FLAIR MR image.
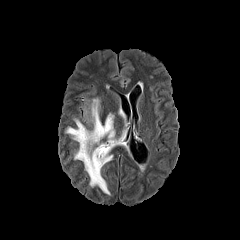
T1-weighted magnetic resonance.
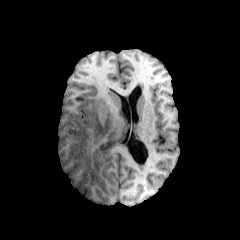
Post-contrast T1-weighted magnetic resonance.
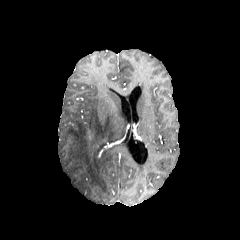
T2-weighted MRI.
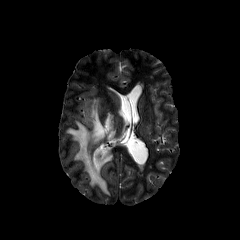
The edema appears at <box>65,97,118,195</box>.